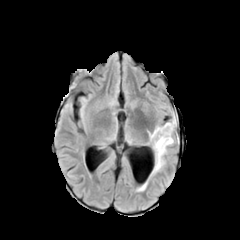
FLAIR MRI.
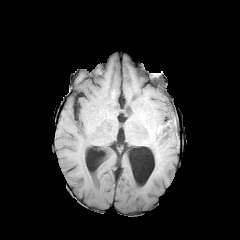
T1-weighted magnetic resonance of the same slice.
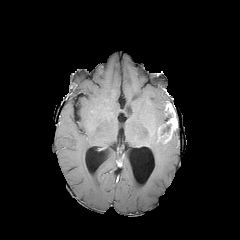
Post-contrast T1-weighted MRI of the same slice.
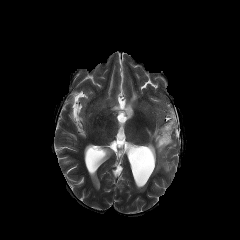
T2-weighted magnetic resonance.
Image size 240x240
edema: left=136, top=182, right=147, bottom=191; left=146, top=125, right=174, bottom=175 | non-enhancing tumor core: left=163, top=120, right=171, bottom=133 | enhancing tumor: left=158, top=104, right=177, bottom=143